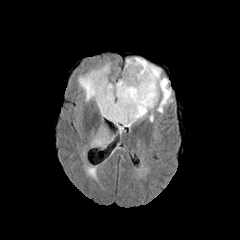
FLAIR MRI.
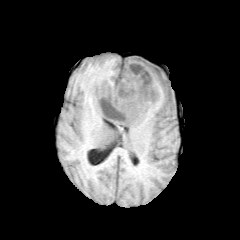
T1-weighted MR image.
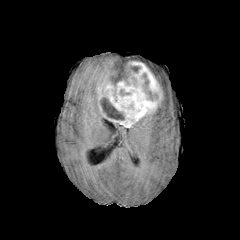
Post-contrast T1-weighted MR image of the same slice.
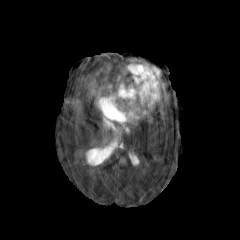
Same slice, T2-weighted MR.
240x240
<segmentation>
  <non-enhancing_tumor_core>box=[101, 97, 123, 120]; box=[141, 73, 156, 100]; box=[129, 65, 141, 73]; box=[119, 89, 130, 95]</non-enhancing_tumor_core>
  <edema>box=[78, 63, 111, 106]; box=[132, 111, 154, 126]; box=[111, 57, 172, 114]; box=[113, 122, 125, 134]; box=[94, 125, 113, 145]</edema>
  <enhancing_tumor>box=[96, 61, 163, 127]</enhancing_tumor>
</segmentation>